CT slice.
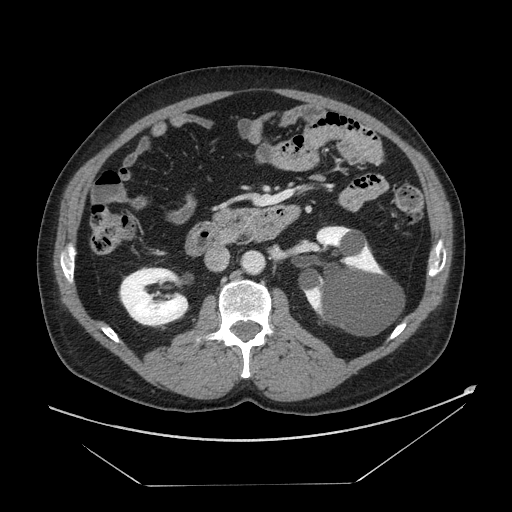 pancreas: box=[216, 209, 255, 242]